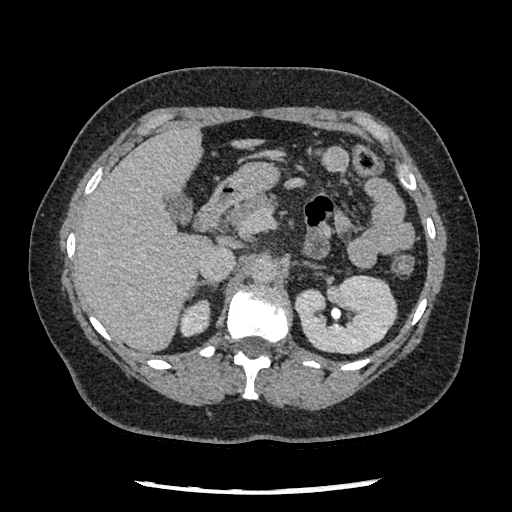 Abdomen, CT

- pancreas: bbox=[229, 195, 273, 232]